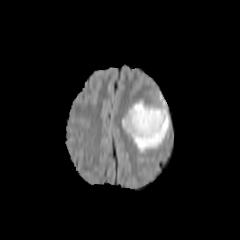
FLAIR MRI.
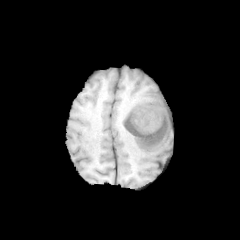
Same slice, T1-weighted MR.
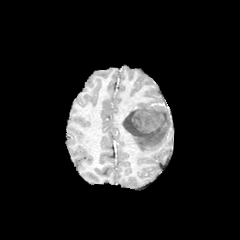
Post-contrast T1-weighted MR image.
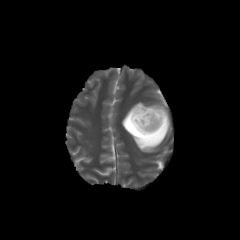
T2-weighted MR of the same slice.
Brain.
Non-enhancing tumor core at left=124, top=104, right=167, bottom=137.
Edema at left=122, top=99, right=172, bottom=152.